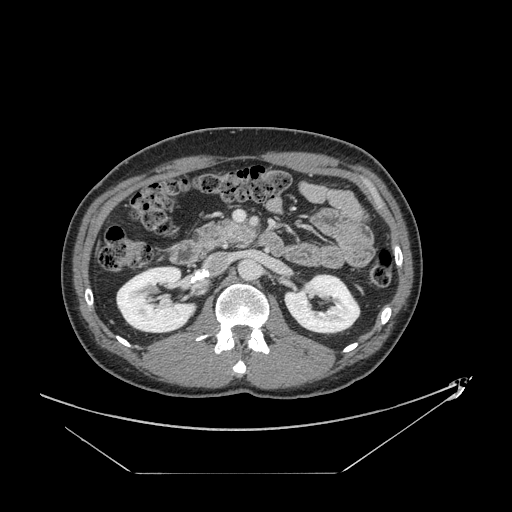
Abdomen; CT image

The pancreas is located at box=[196, 219, 257, 253]. The pancreatic tumor lies within box=[234, 229, 247, 238].